CT scan slice, Abdomen 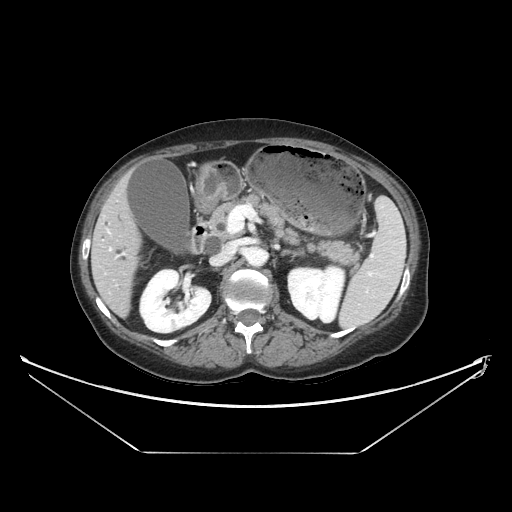

Pancreas — [210, 195, 359, 265].